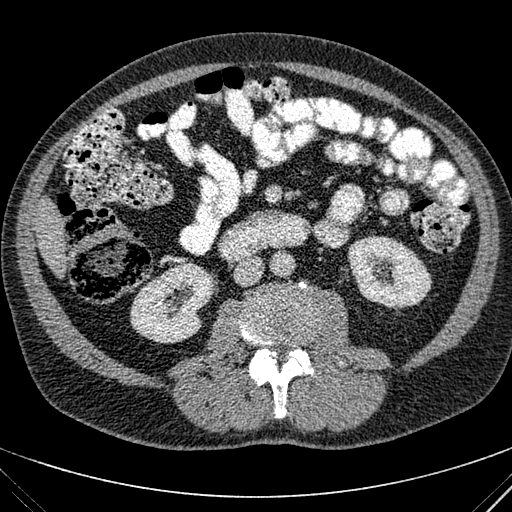
Computed tomography

2 kidney regions appear at [348, 236, 431, 307], [131, 263, 213, 342]. The liver is at [36, 196, 63, 276].